Brain; 240x240
FLAIR magnetic resonance.
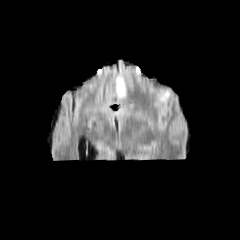
T1-weighted magnetic resonance.
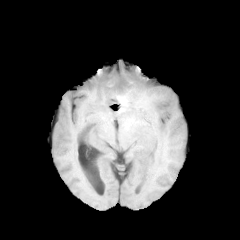
Post-contrast T1-weighted MR.
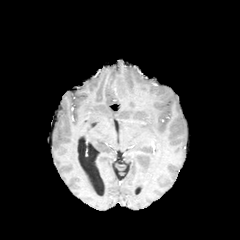
T2-weighted MR image.
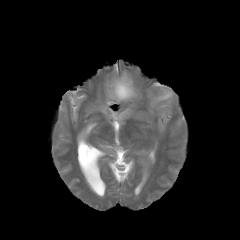
Segmented structures:
* edema: 114:73:133:101, 151:91:171:101